Liver, Computed tomography

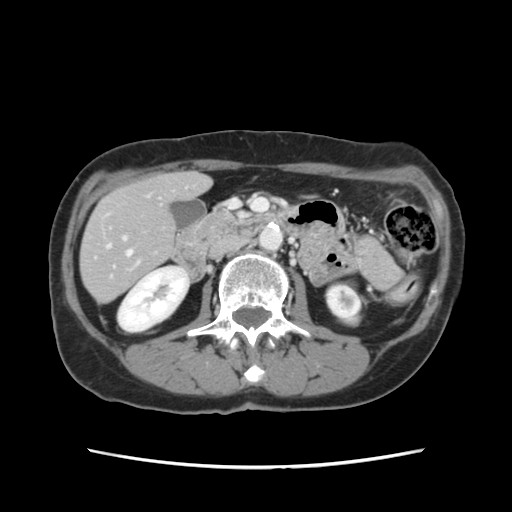

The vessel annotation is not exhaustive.
3 hepatic vessel regions are bounded by x1=126 y1=250 x2=131 y2=255, x1=123 y1=236 x2=125 y2=239, x1=107 y1=244 x2=110 y2=247.